512x512. CT image. Slice index 46.
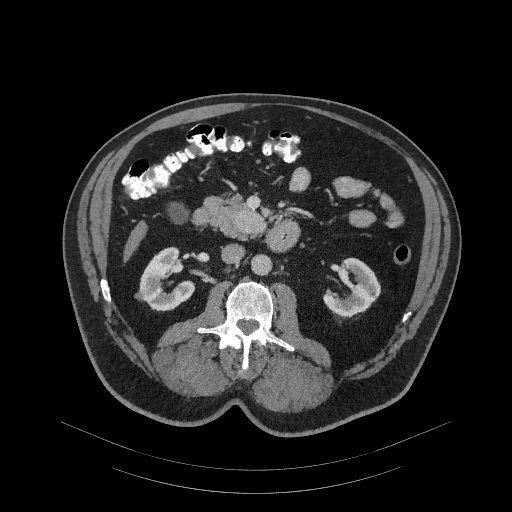

pancreas: <bbox>205, 196, 258, 238</bbox> | pancreatic tumor: <bbox>235, 210, 266, 234</bbox>